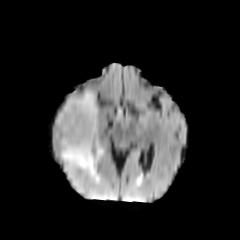
FLAIR MRI.
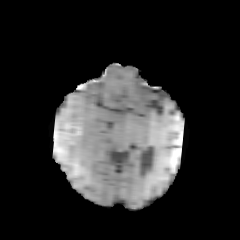
T1-weighted MR of the same slice.
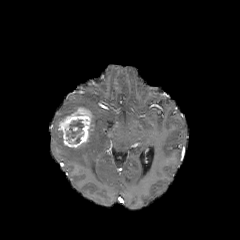
Post-contrast T1-weighted magnetic resonance.
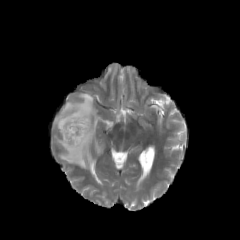
T2-weighted magnetic resonance.
Head
Enhancing tumor at 58, 107, 93, 147.
Edema at 53, 92, 102, 180.
Non-enhancing tumor core at 66, 119, 84, 138.